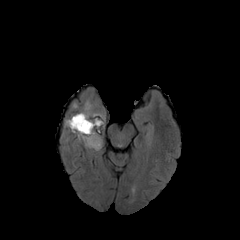
FLAIR MR image.
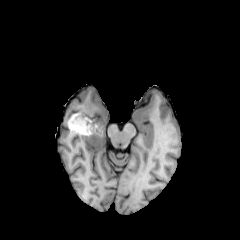
Same slice, T1-weighted MRI.
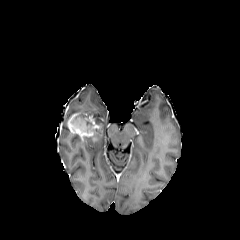
Same slice, post-contrast T1-weighted MR image.
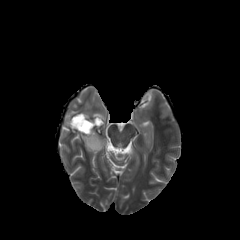
T2-weighted MR of the same slice.
* enhancing tumor: box=[66, 114, 99, 137]
* edema: box=[63, 98, 105, 152]